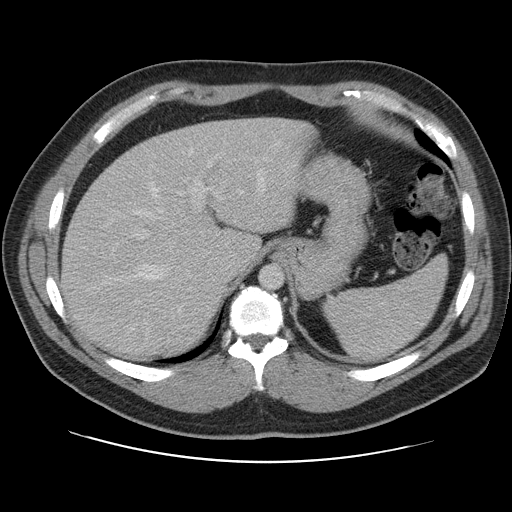 CT image.

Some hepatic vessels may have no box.
Principal 15 of 19 hepatic vessel regions at [182, 178, 189, 182], [179, 191, 184, 195], [189, 148, 192, 154], [257, 186, 265, 191], [187, 270, 191, 277], [234, 220, 236, 222], [207, 161, 211, 167], [144, 320, 147, 324], [143, 264, 162, 278], [188, 288, 191, 290], [133, 229, 150, 239], [193, 179, 212, 197], [237, 190, 242, 193], [199, 209, 201, 211], [145, 313, 148, 314].